FLAIR MR.
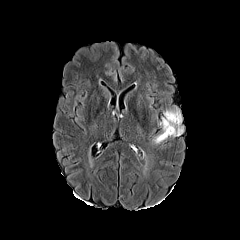
T1-weighted MR.
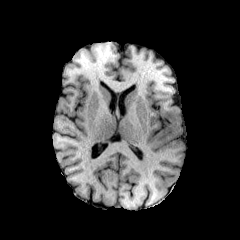
Post-contrast T1-weighted MRI.
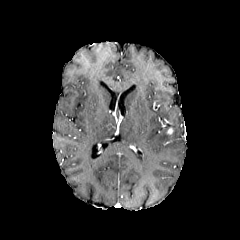
T2-weighted MR.
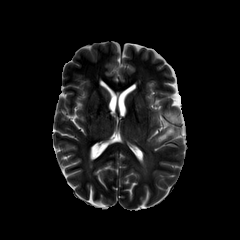
Brain. Image size 240x240.
edema:
  - [x1=151, y1=106, x2=181, y2=145]